Field of view 240x240 mm, Slice index 97, Brain
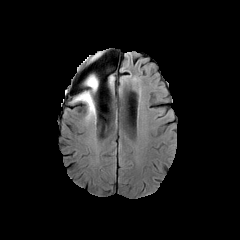
FLAIR magnetic resonance.
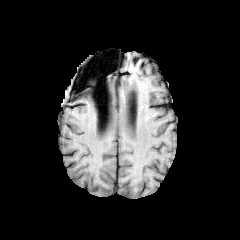
T1-weighted magnetic resonance.
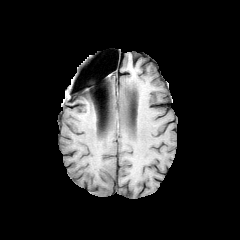
Post-contrast T1-weighted MRI.
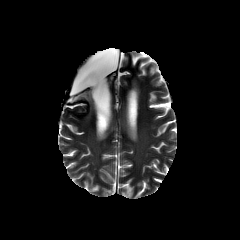
T2-weighted MR image of the same slice.
- edema: left=72, top=74, right=98, bottom=118